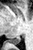
MRI, Medial temporal lobe
Posterior hippocampus: [7, 37, 20, 43].